Slice index 500; CT; Chest

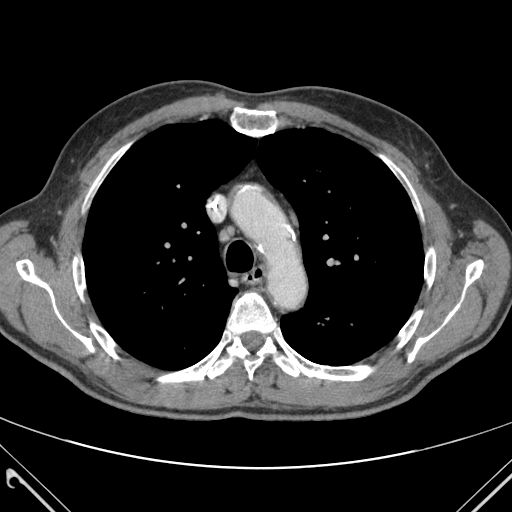 The lung lies within region(83, 119, 423, 369). 10 bone regions are bounded by region(16, 260, 93, 351); region(408, 260, 483, 362); region(380, 155, 422, 216); region(158, 293, 371, 382); region(90, 323, 117, 358); region(231, 107, 281, 136); region(73, 257, 85, 299); region(398, 310, 422, 347); region(86, 144, 129, 200); region(424, 248, 435, 286).